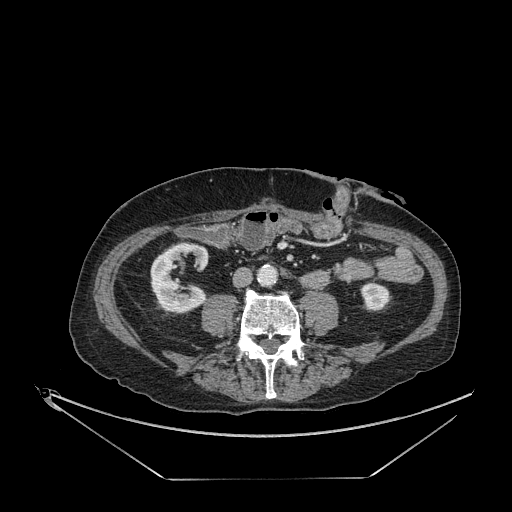 Image size 512x512 | Abdomen | CT scan slice
<segmentation>
  <kidney>bbox=[151, 243, 207, 312]; bbox=[361, 283, 389, 310]</kidney>
</segmentation>